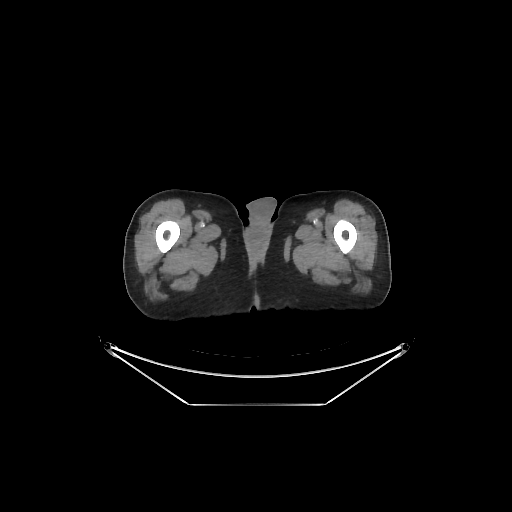 CT, 512x512 px
Segmented structures:
- bone: [155,220,179,252], [334,219,356,253]